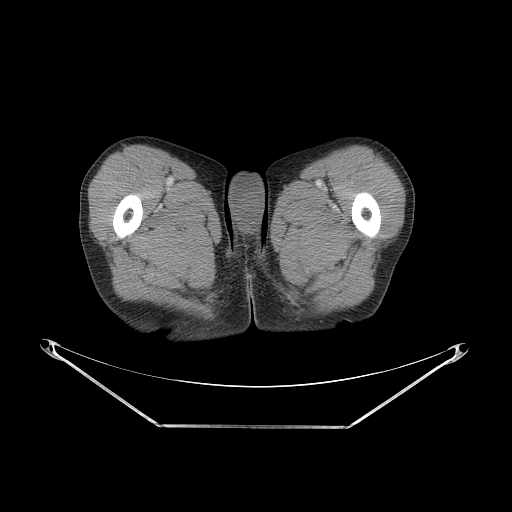

Computed tomography
Bone — [x1=113, y1=194, x2=142, y2=237], [x1=352, y1=192, x2=380, y2=237].